CT image. Slice 75/81. Liver.

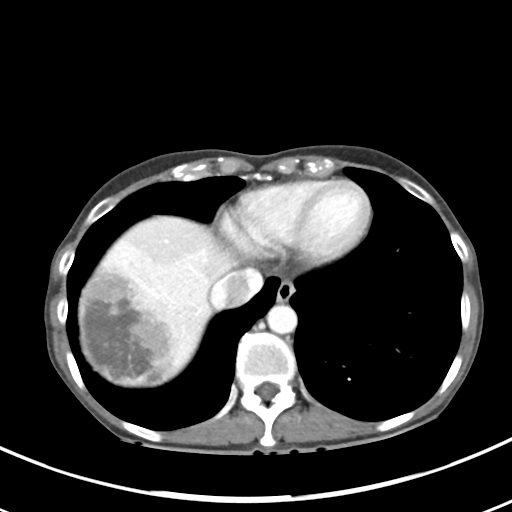 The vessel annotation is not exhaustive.
- liver tumor: {"x1": 81, "y1": 259, "x2": 179, "y2": 388}